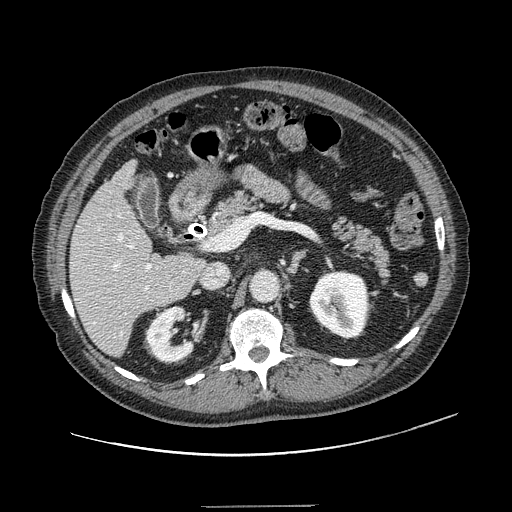
Abdomen; CT image

{"pancreas": ["left=206, top=191, right=265, bottom=238", "left=329, top=217, right=390, bottom=286"]}